320x320, MRI slice

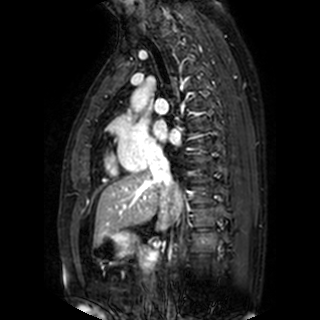

left_atrium:
  - rect(153, 120, 179, 143)